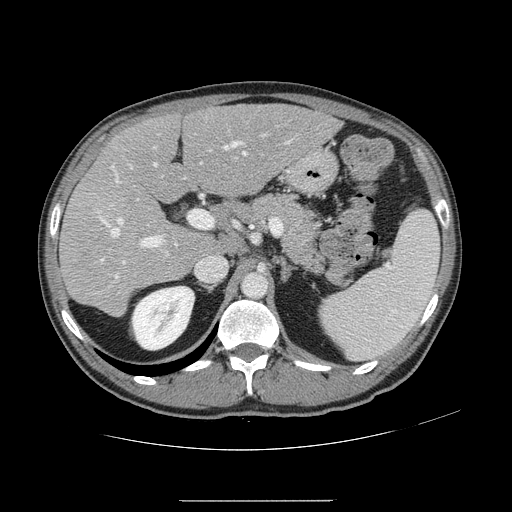

CT scan slice, Abdomen
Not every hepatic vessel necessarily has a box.
[15/18] hepatic vessel: l=117, t=217, r=122, b=224; l=128, t=164, r=132, b=168; l=110, t=228, r=119, b=236; l=101, t=259, r=103, b=261; l=115, t=171, r=120, b=182; l=114, t=275, r=118, b=282; l=163, t=251, r=167, b=254; l=110, t=163, r=114, b=169; l=243, t=152, r=245, b=154; l=154, t=163, r=156, b=165; l=141, t=236, r=163, b=247; l=287, t=140, r=291, b=143; l=188, t=210, r=204, b=228; l=175, t=243, r=177, b=246; l=224, t=141, r=242, b=148